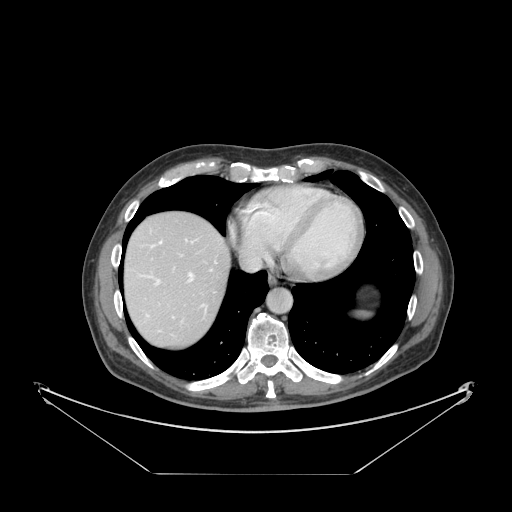 CT scan slice | 512x512

Spleen at (left=353, top=312, right=369, bottom=319).